Image size 512x512 | Slice 46/80 | CT
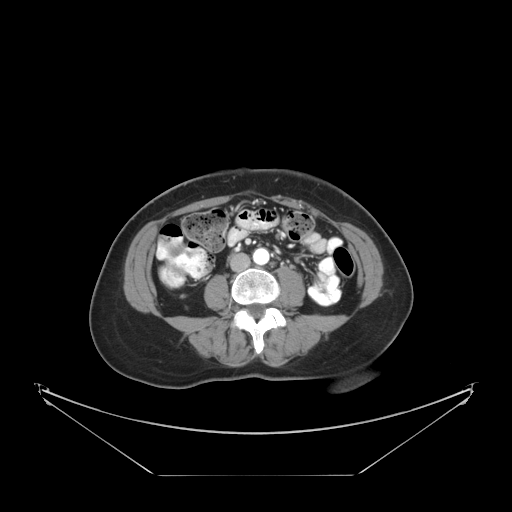

3 colon tumor regions appear at [169,246,184,257], [185,250,195,257], [170,264,187,276].